FLAIR MRI.
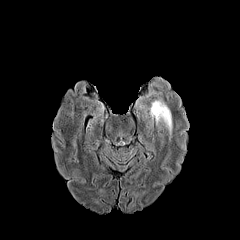
T1-weighted MRI.
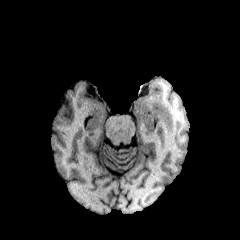
Post-contrast T1-weighted MRI.
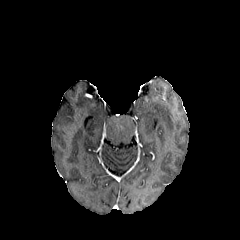
T2-weighted MR.
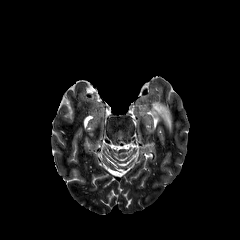
Head
Edema: 150:99:173:141.